CT scan slice, Image width 438 mm

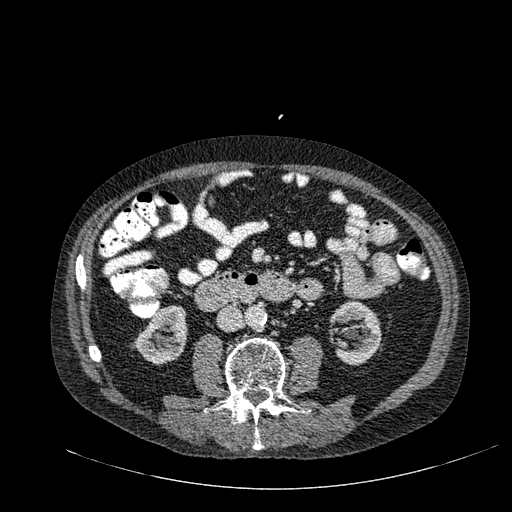 2 kidney regions are located at 329,301,381,365; 133,305,187,364.